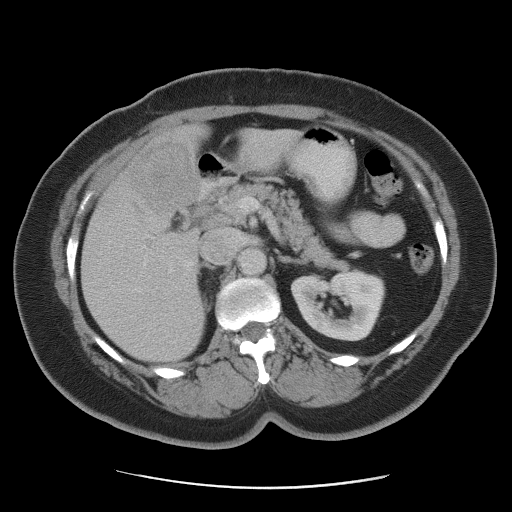 CT

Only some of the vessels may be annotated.
hepatic_vessel:
  - {"x1": 172, "y1": 233, "x2": 175, "y2": 235}
liver_tumor:
  - {"x1": 134, "y1": 143, "x2": 200, "y2": 214}